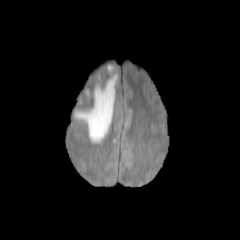
FLAIR MRI.
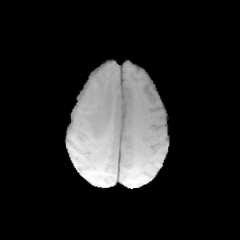
T1-weighted MRI.
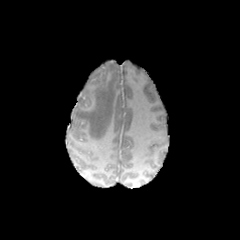
Post-contrast T1-weighted MR image.
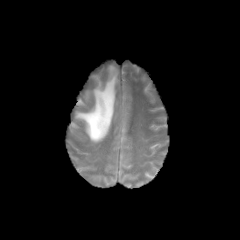
T2-weighted MR.
Head
- edema: 75 73 117 143